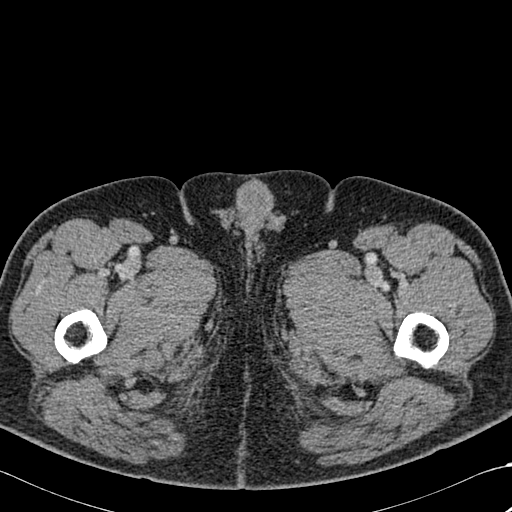
CT

Bone: bounding box box(394, 312, 448, 367); box(55, 309, 106, 362).